FLAIR MR image.
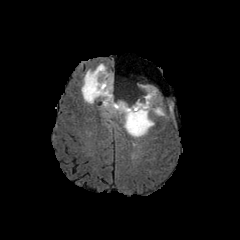
T1-weighted magnetic resonance.
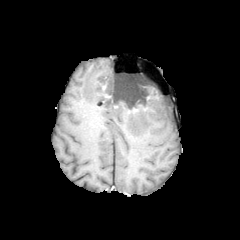
Post-contrast T1-weighted MRI.
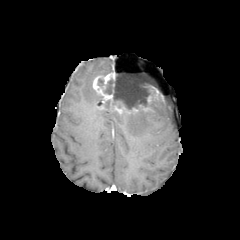
T2-weighted magnetic resonance.
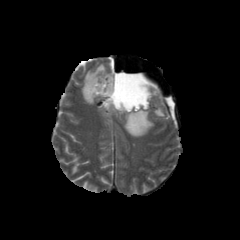
The non-enhancing tumor core is at bbox(100, 79, 148, 114). 2 enhancing tumor regions appear at bbox(114, 105, 124, 113); bbox(92, 72, 113, 104). 3 edema regions are bounded by bbox(118, 84, 164, 138); bbox(112, 74, 119, 89); bbox(81, 62, 115, 113).